Computed tomography, Field of view 416 mm wide, 2.50 mm slice spacing

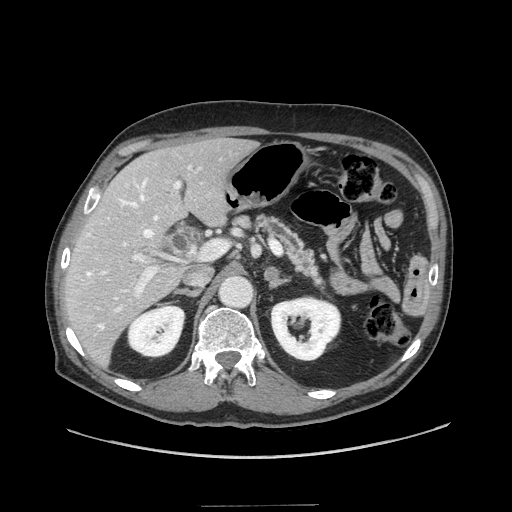
The pancreas is bounded by box(258, 215, 322, 286).